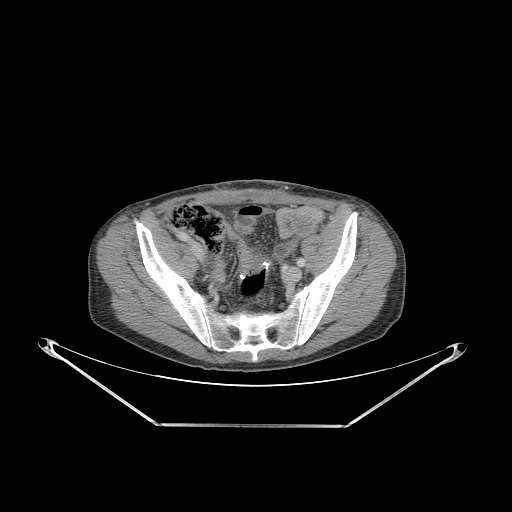
512x512 | CT image
Bone: bounding box [135,212,357,360].